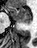
MR. The anterior hippocampus is at [8, 6, 31, 21]. The posterior hippocampus is located at [18, 22, 29, 24].